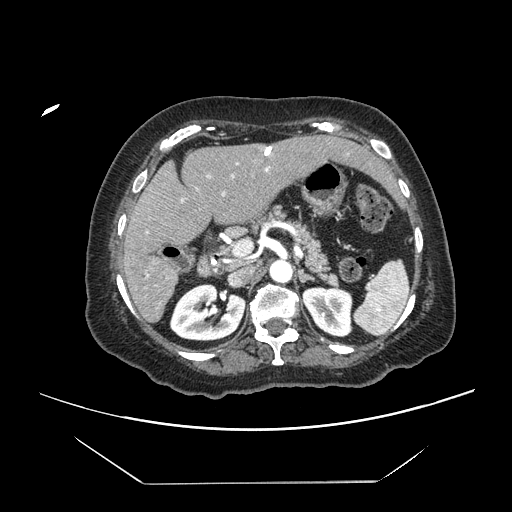
512x512 | CT | Abdomen
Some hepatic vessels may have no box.
The hepatic vessel lies within box=[233, 240, 251, 256].